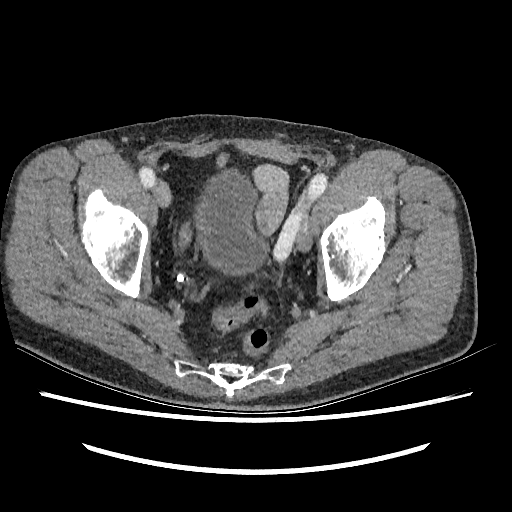 CT image; Pelvis
<segmentation>
  <urinary_bladder>x1=198, y1=175, x2=267, y2=274</urinary_bladder>
</segmentation>